CT scan slice, Liver, Slice index 119 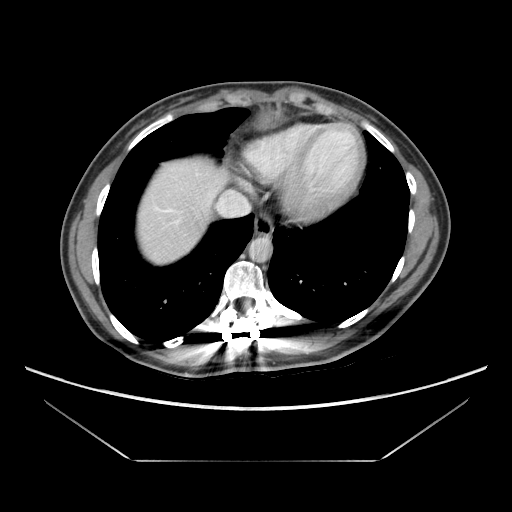 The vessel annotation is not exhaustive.
2 hepatic vessel regions are located at (x1=154, y1=206, x2=178, y2=212), (x1=218, y1=192, x2=247, y2=214).